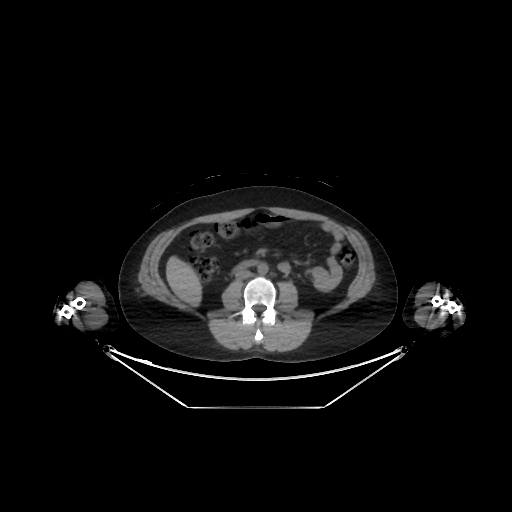

CT scan slice

Liver: bounding box {"x1": 166, "y1": 257, "x2": 201, "y2": 305}.